CT | Abdomen | 512x512 px | Slice index 343
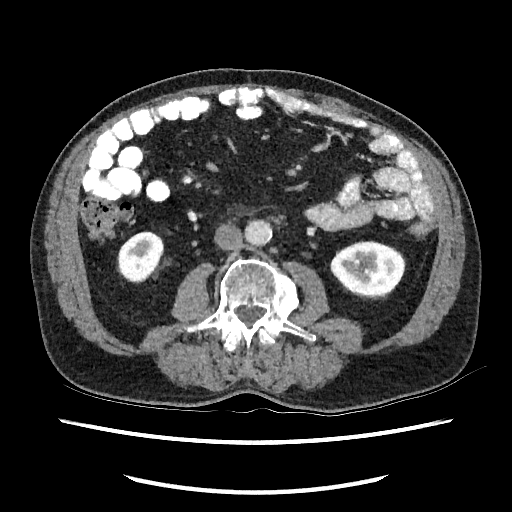 kidney: rect(331, 241, 404, 297); rect(118, 232, 163, 282)